CT image 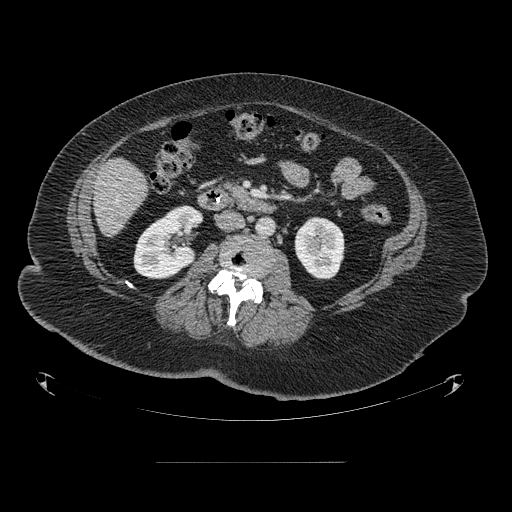

Pancreas — {"x1": 226, "y1": 184, "x2": 249, "y2": 199}.